FLAIR MR image.
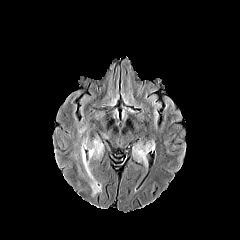
T1-weighted magnetic resonance.
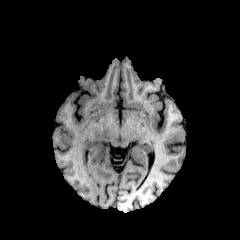
Post-contrast T1-weighted magnetic resonance.
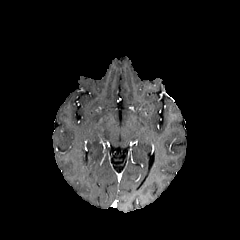
T2-weighted MR.
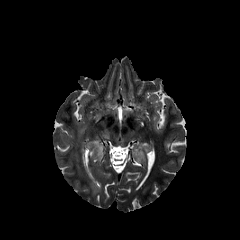
Image size 240x240
Edema — region(92, 182, 101, 193); region(132, 143, 152, 163); region(81, 139, 87, 166); region(89, 144, 101, 157).